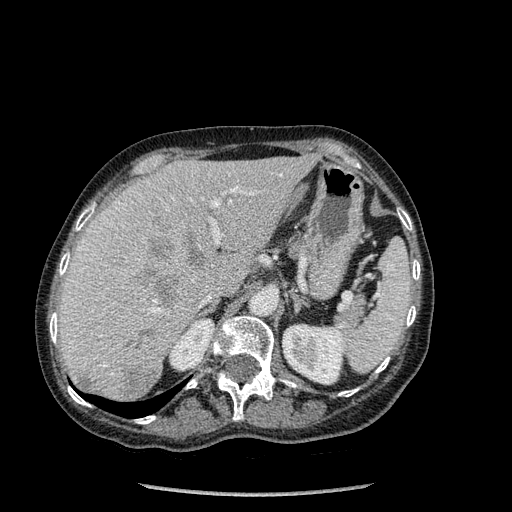 CT. Liver. 512x512.

13 bone regions appear at (left=375, top=357, right=389, bottom=373), (left=213, top=316, right=276, bottom=420), (left=406, top=306, right=415, bottom=326), (left=75, top=205, right=94, bottom=230), (left=338, top=388, right=358, bottom=396), (left=185, top=377, right=198, bottom=389), (left=134, top=415, right=155, bottom=424), (left=67, top=386, right=90, bottom=407), (left=412, top=259, right=420, bottom=280), (left=279, top=379, right=296, bottom=387), (left=50, top=312, right=58, bottom=343), (left=397, top=208, right=412, bottom=230), (left=59, top=252, right=70, bottom=275). 2 kidney regions are bounded by (left=170, top=319, right=213, bottom=370), (left=282, top=325, right=348, bottom=383). 7 hepatic lesion regions are bounded by (left=140, top=329, right=155, bottom=336), (left=182, top=230, right=205, bottom=267), (left=148, top=234, right=173, bottom=257), (left=77, top=373, right=102, bottom=394), (left=156, top=278, right=177, bottom=306), (left=120, top=364, right=157, bottom=398), (left=133, top=262, right=157, bottom=279). The lung is at (left=82, top=384, right=181, bottom=418). The liver appears at (left=60, top=154, right=319, bottom=401).